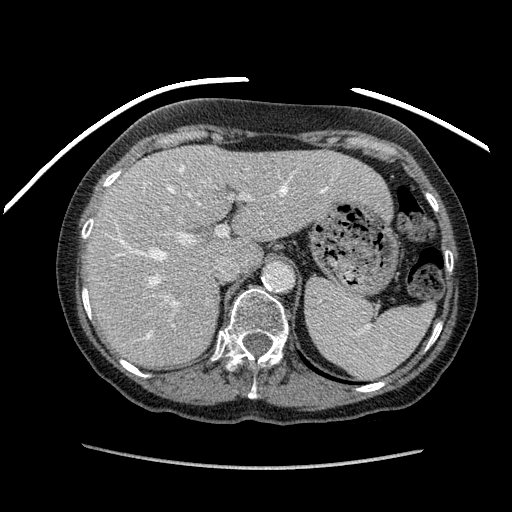
Abdomen, CT scan slice
Segmented structures:
- liver: (84, 145, 389, 366)